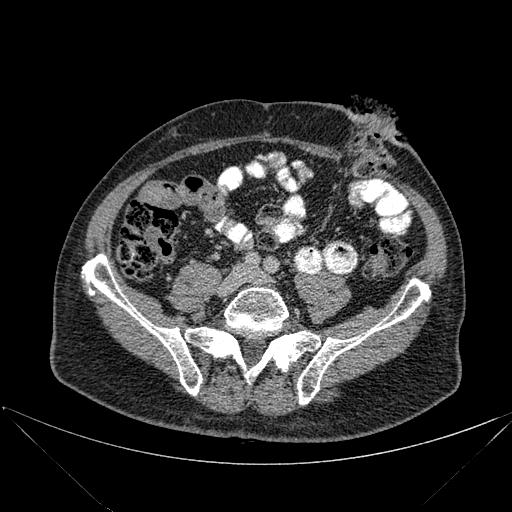 CT, 512x512 px

Bone = <bbox>224, 287, 288, 334</bbox>, <bbox>82, 254, 430, 404</bbox>.